Computed tomography, Slice 19/82, Liver

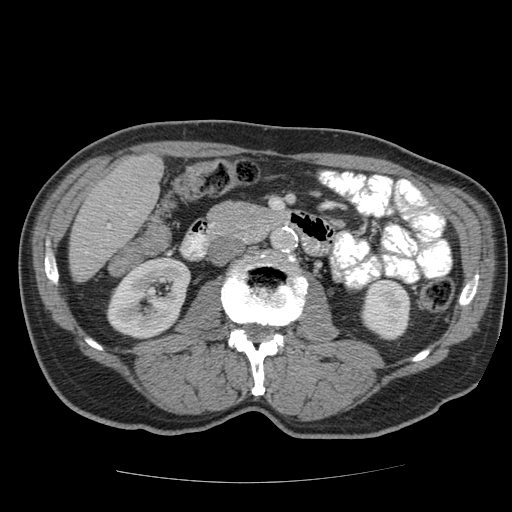

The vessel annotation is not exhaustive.
Hepatic vessel: bounding box x1=107 y1=225 x2=109 y2=227.